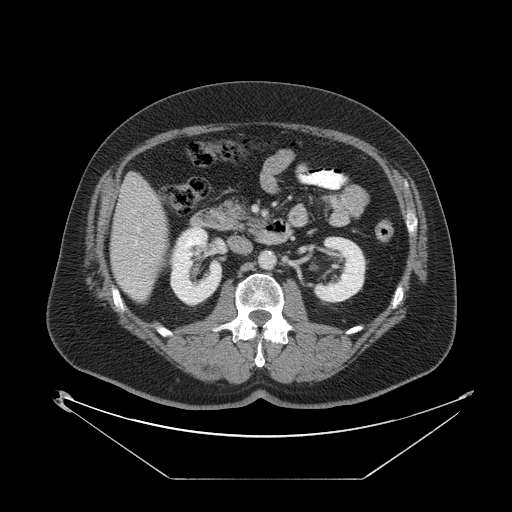 CT image. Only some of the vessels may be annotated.
Hepatic vessel: [x1=135, y1=238, x2=137, y2=245], [x1=137, y1=227, x2=139, y2=230], [x1=132, y1=210, x2=134, y2=212].